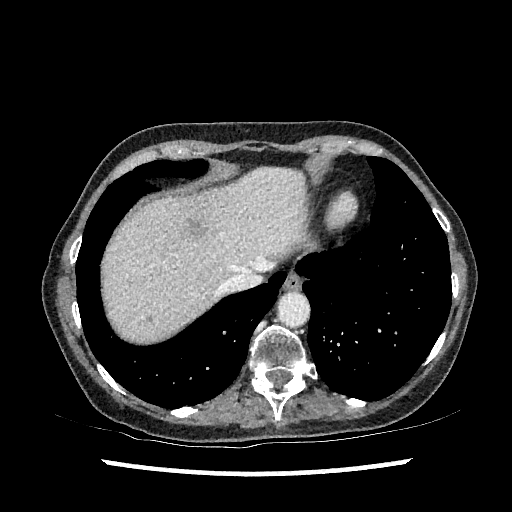 Computed tomography
liver:
  - 101,168,306,340
hepatic_lesion:
  - 190,219,206,239